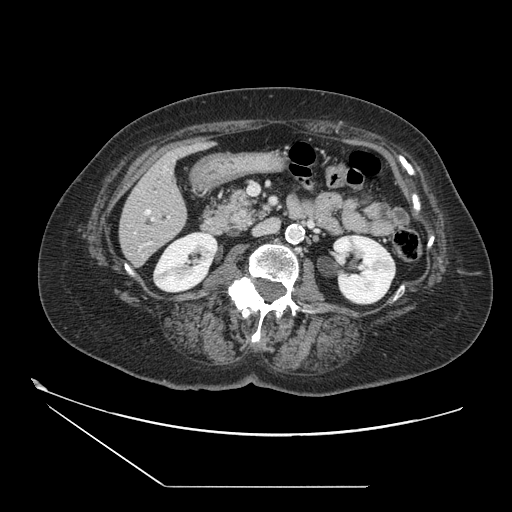
CT
Pancreatic tumor: bounding box (234, 211, 252, 226).
Pancreas: bounding box (207, 191, 264, 229).